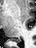
Medial temporal lobe. Image size 36x48. MRI slice. Posterior hippocampus at region(12, 39, 20, 42).